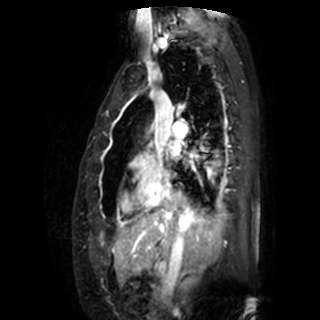
Magnetic resonance; Cardiac

The left atrium is at <box>169,142,179,155</box>.